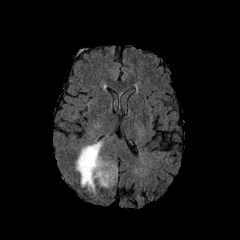
FLAIR MRI.
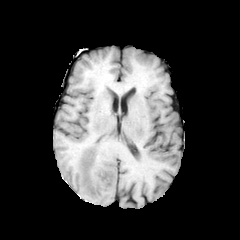
T1-weighted MR image.
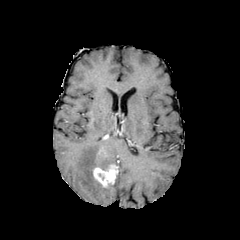
Same slice, post-contrast T1-weighted MRI.
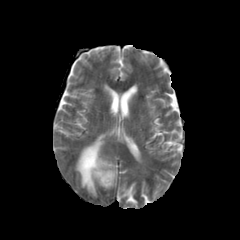
T2-weighted MR image.
Brain.
Enhancing tumor: bounding box [92,164,117,187].
Edema: bounding box [75,141,107,193].